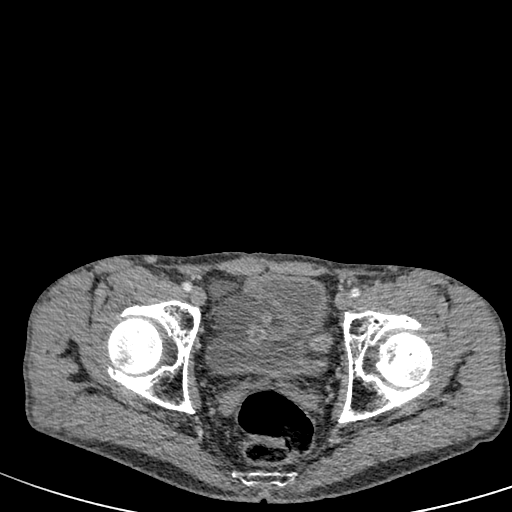
CT image.

urinary bladder: bbox=[206, 273, 327, 390]